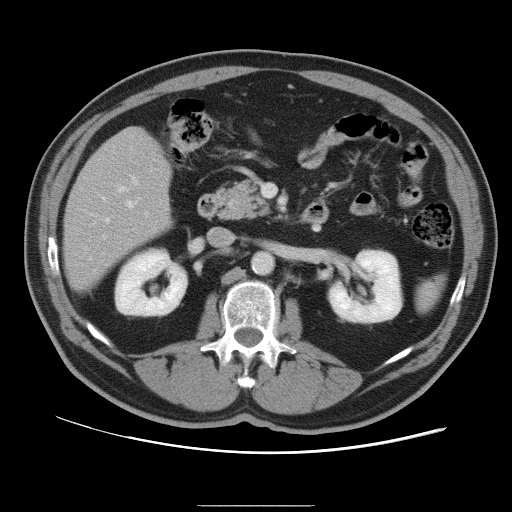

CT slice. Abdomen. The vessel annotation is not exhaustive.
10 hepatic vessel regions are bounded by <bbox>132, 175, 137, 184</bbox>, <bbox>103, 236, 105, 238</bbox>, <bbox>126, 198, 139, 207</bbox>, <bbox>91, 213, 96, 215</bbox>, <bbox>102, 252, 104, 254</bbox>, <bbox>117, 186, 128, 191</bbox>, <bbox>89, 257, 90, 259</bbox>, <bbox>144, 212, 148, 214</bbox>, <bbox>103, 218, 109, 222</bbox>, <bbox>102, 197, 105, 200</bbox>.